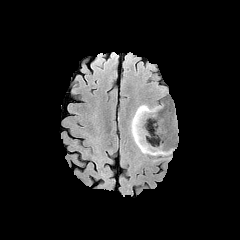
FLAIR MRI.
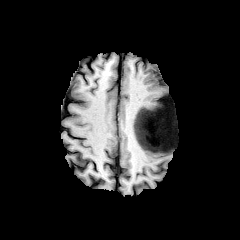
T1-weighted MRI.
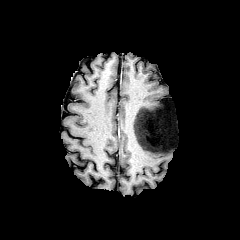
Same slice, post-contrast T1-weighted magnetic resonance.
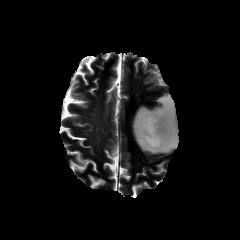
T2-weighted magnetic resonance.
Head.
Non-enhancing tumor core — (134,106,174,151).
Edema — (131,104,175,155).